Abdomen; Slice 117/192; Image width 341 mm; CT scan slice 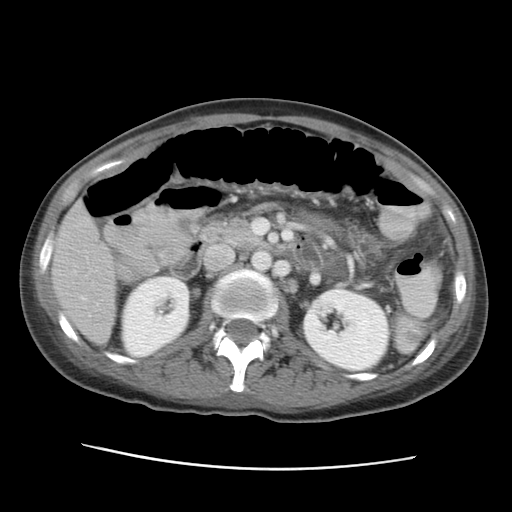

<segmentation>
  <kidney>(123,277,188,356), (303,283,389,370)</kidney>
  <liver>(52,201,115,338)</liver>
</segmentation>